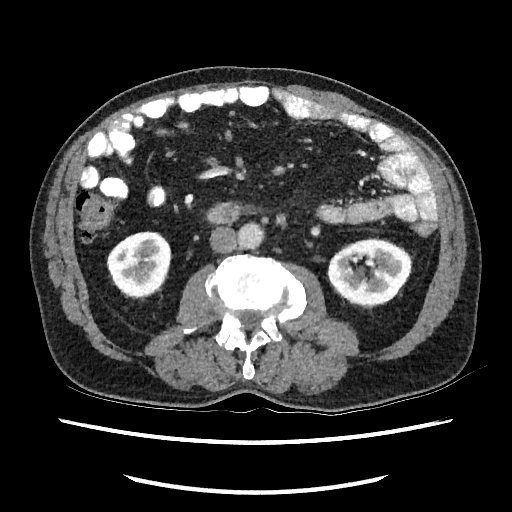 CT; 512x512; Abdomen

Annotated regions:
• kidney: [328, 238, 411, 307], [107, 231, 170, 297]